FLAIR MR.
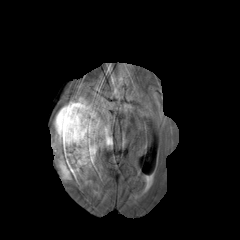
T1-weighted MRI.
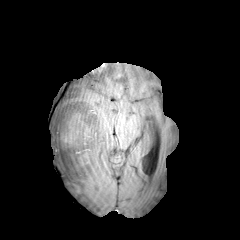
Post-contrast T1-weighted MR image.
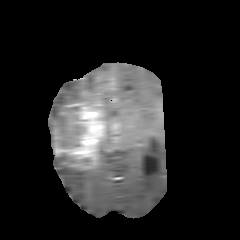
T2-weighted MR.
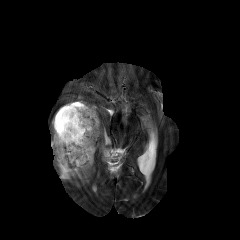
Brain
Non-enhancing tumor core: bounding box (52, 107, 77, 133), (56, 154, 74, 165).
Edema: bounding box (54, 158, 97, 185), (50, 95, 112, 149).
Enhancing tumor: bounding box (53, 102, 105, 166).